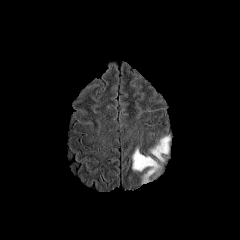
FLAIR magnetic resonance.
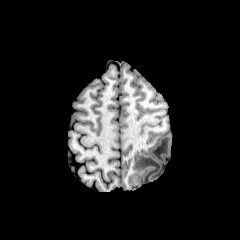
Same slice, T1-weighted MRI.
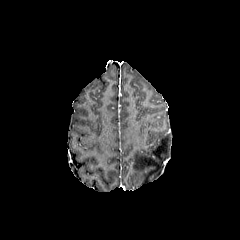
Post-contrast T1-weighted MR image of the same slice.
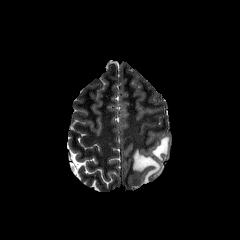
T2-weighted MRI of the same slice.
Head
2 edema regions appear at <box>151,135,170,161</box>, <box>132,148,158,183</box>.